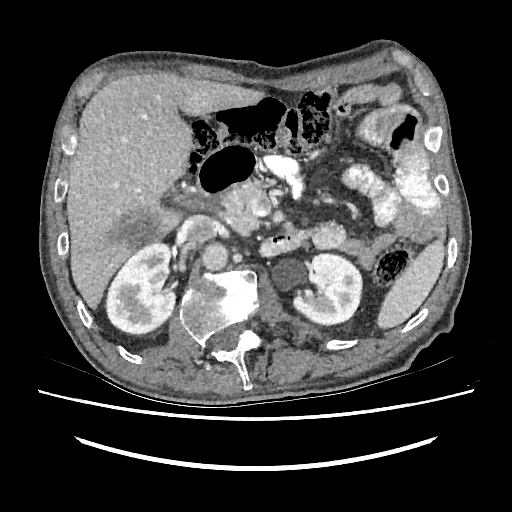 Abdomen, CT scan slice
{
  "focal_liver_lesion": [
    "x1=105 y1=211 x2=161 y2=250"
  ],
  "liver": [
    "x1=67 y1=72 x2=262 y2=309"
  ],
  "kidney": [
    "x1=107 y1=244 x2=174 y2=333",
    "x1=294 y1=254 x2=361 y2=324"
  ]
}